Slice 42/155; Image size 240x240
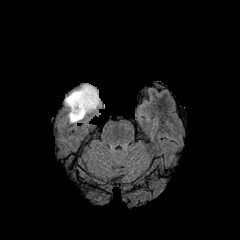
FLAIR magnetic resonance.
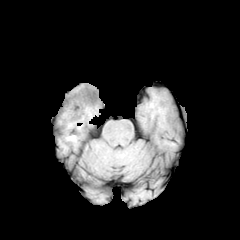
T1-weighted MRI.
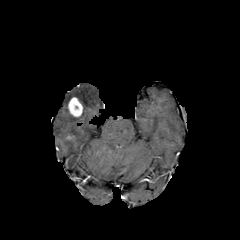
Post-contrast T1-weighted MRI.
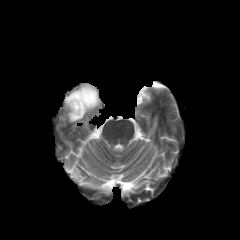
Same slice, T2-weighted MR image.
edema:
  - {"x1": 65, "y1": 84, "x2": 101, "y2": 123}
enhancing_tumor:
  - {"x1": 68, "y1": 97, "x2": 82, "y2": 118}